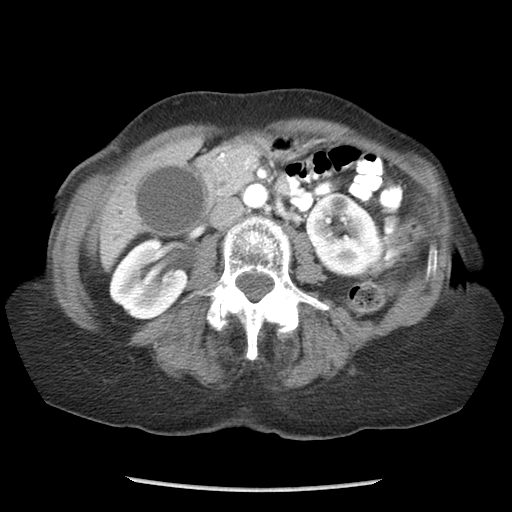

Abdomen, CT
pancreas:
  - bbox=[212, 146, 255, 197]